CT scan slice | Field of view 440 mm wide, 1.50 mm slice spacing | Abdomen
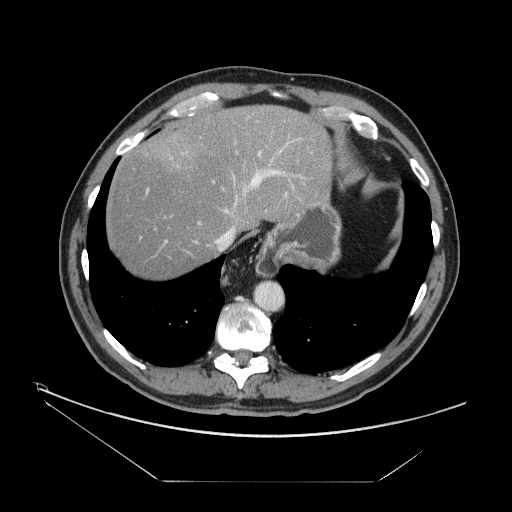

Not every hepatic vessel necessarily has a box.
8 hepatic vessel regions appear at [251, 172, 263, 187], [299, 175, 302, 177], [244, 187, 245, 191], [232, 228, 233, 229], [265, 169, 283, 174], [235, 198, 236, 201], [258, 151, 260, 155], [225, 210, 227, 211].